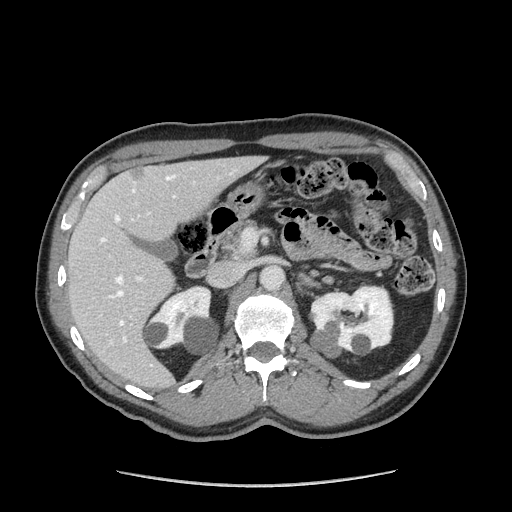

CT
Findings:
- pancreas: bbox=[222, 221, 249, 253]